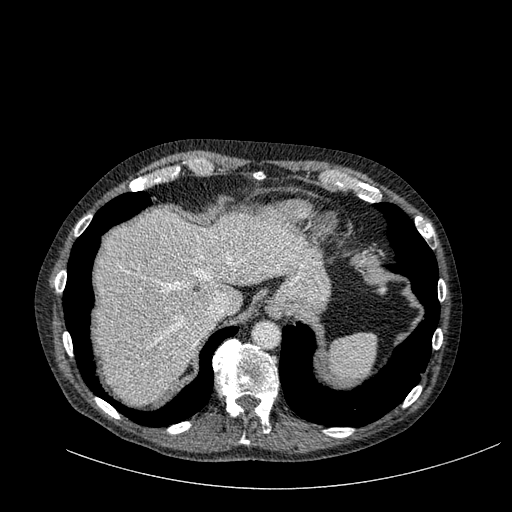 512x512 | CT

<segmentation>
  <liver>[96, 211, 303, 403]</liver>
</segmentation>